CT | 512x512 | Slice 19/47
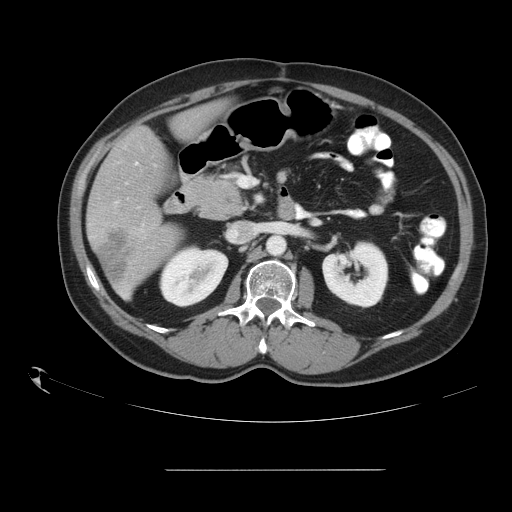 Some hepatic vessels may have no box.
The hepatic vessel is located at l=135, t=162, r=137, b=164. The liver tumor is bounded by l=98, t=232, r=128, b=282.